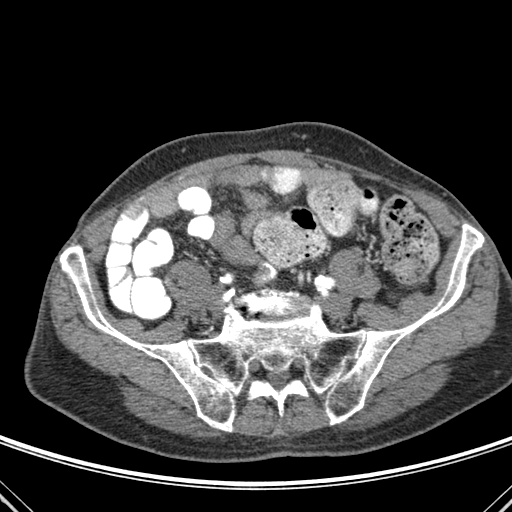 Computed tomography

Bone: bounding box bbox=[60, 223, 484, 431].